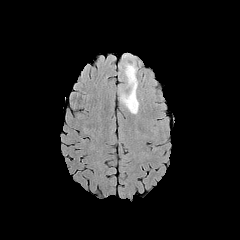
FLAIR MRI.
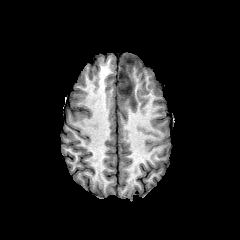
T1-weighted MR image.
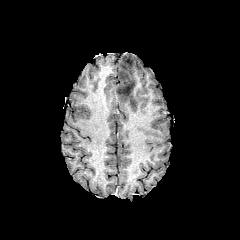
Post-contrast T1-weighted MR.
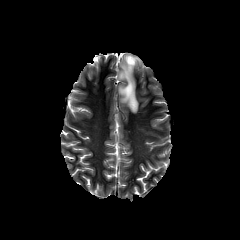
T2-weighted MR.
240x240 px | Head
2 edema regions appear at 118, 61, 139, 113; 118, 54, 131, 75. The non-enhancing tumor core lies within 119, 55, 137, 106.